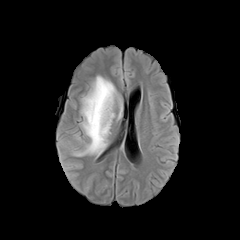
FLAIR MR.
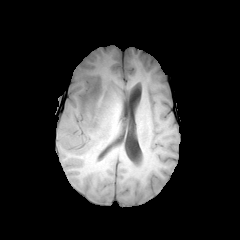
Same slice, T1-weighted MRI.
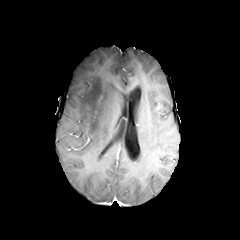
Post-contrast T1-weighted MR.
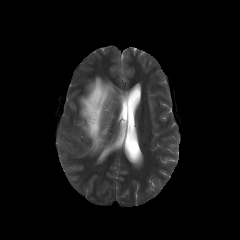
T2-weighted magnetic resonance of the same slice.
<segmentation>
  <edema>bbox=[74, 76, 116, 156]</edema>
</segmentation>